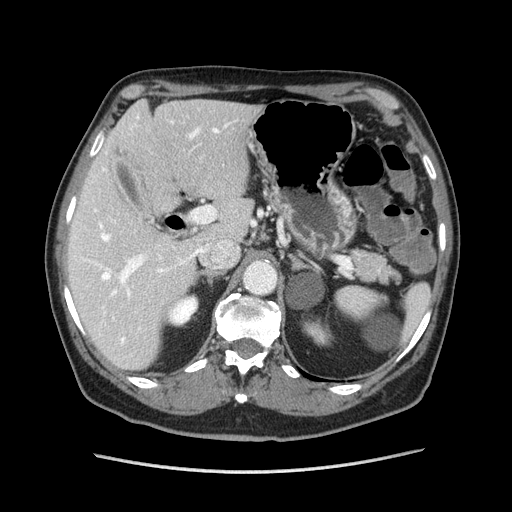

CT image
<segmentation>
  <pancreas>352 251 398 282</pancreas>
</segmentation>